Slice index 62 | Head
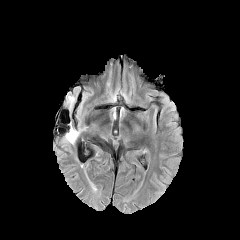
FLAIR MR image.
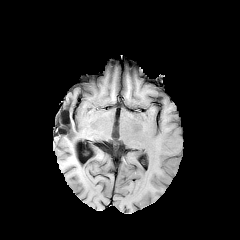
Same slice, T1-weighted MR image.
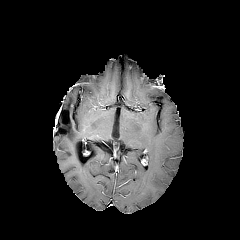
Post-contrast T1-weighted MRI.
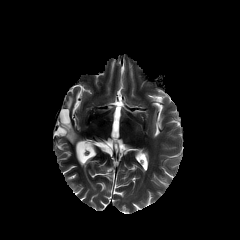
Same slice, T2-weighted MR image.
2 edema regions appear at left=65, top=93, right=74, bottom=112; left=62, top=122, right=80, bottom=147.